FLAIR MR.
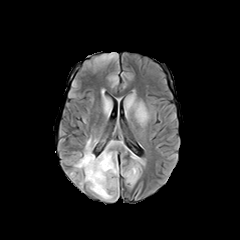
T1-weighted magnetic resonance.
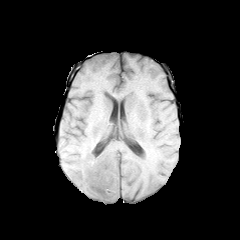
Post-contrast T1-weighted MR.
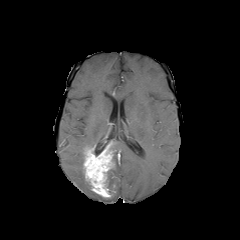
T2-weighted magnetic resonance.
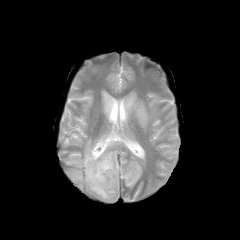
The enhancing tumor appears at box(83, 140, 113, 197). 6 edema regions appear at box(69, 153, 91, 191); box(96, 194, 117, 201); box(109, 141, 119, 189); box(84, 138, 103, 151); box(125, 94, 147, 123); box(104, 99, 110, 111). 2 non-enhancing tumor core regions appear at box(106, 150, 115, 197); box(90, 141, 109, 156).